Computed tomography; Slice 366/836
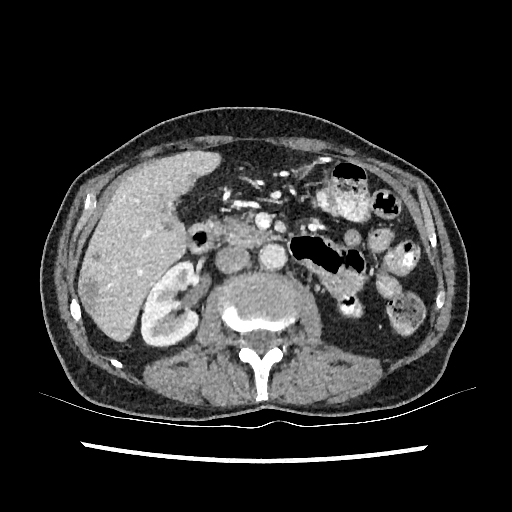
Liver — bbox(80, 151, 219, 339).
Kidney — bbox(141, 263, 197, 345).
Hepatic lesion — bbox(162, 221, 172, 229); bbox(79, 280, 98, 312); bbox(91, 252, 100, 261); bbox(185, 173, 201, 185).